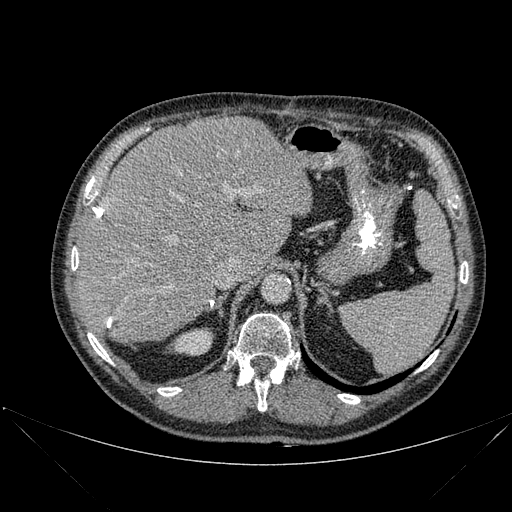 CT scan slice; 512x512
kidney:
  - (175, 330, 211, 354)
bone:
  - (228, 313, 299, 385)
  - (418, 350, 438, 371)
  - (460, 265, 468, 283)
  - (157, 387, 181, 396)
  - (338, 394, 359, 404)
  - (88, 333, 112, 363)
  - (255, 379, 269, 411)
  - (85, 177, 96, 198)
  - (71, 248, 78, 270)
liver:
  - (77, 116, 312, 342)
lung:
  - (302, 348, 410, 393)